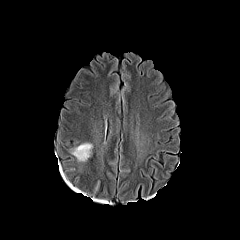
FLAIR MR image.
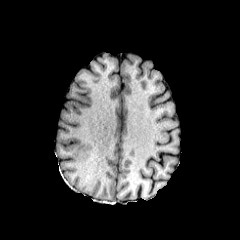
T1-weighted MR image.
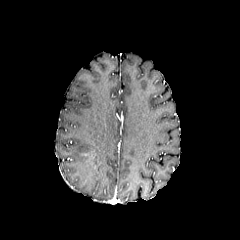
Same slice, post-contrast T1-weighted MR.
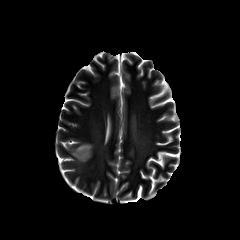
T2-weighted magnetic resonance.
Brain.
edema: bbox(71, 143, 93, 162)